Liver; CT image; Slice 115 of 124; 512x512 px 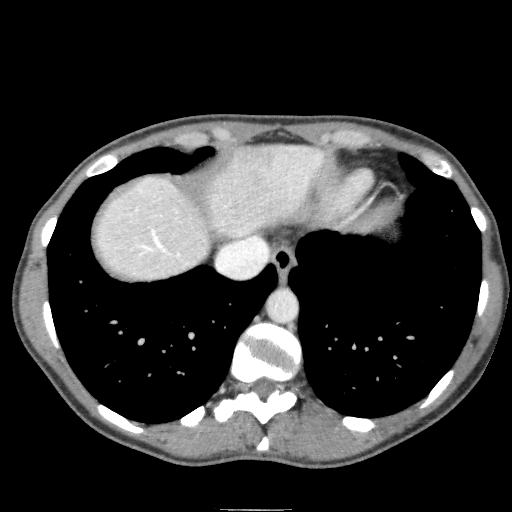 Segmented structures:
• liver: [x1=94, y1=144, x2=325, y2=282]